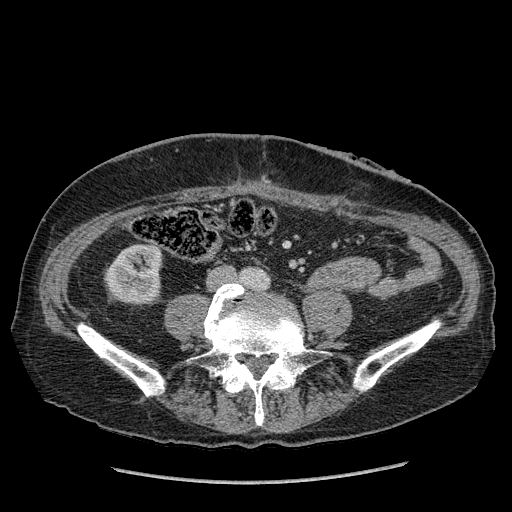 Computed tomography; Abdomen
Segmented structures:
* kidney: 106, 245, 161, 303